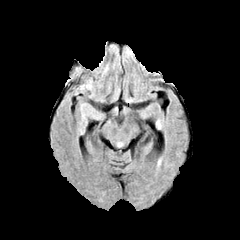
FLAIR magnetic resonance.
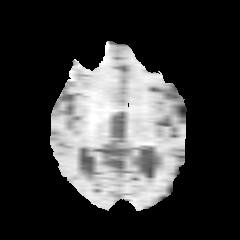
Same slice, T1-weighted MR image.
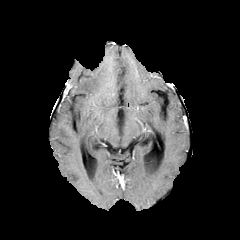
Post-contrast T1-weighted magnetic resonance of the same slice.
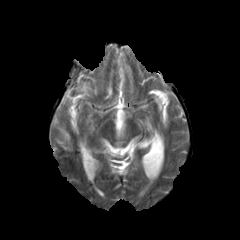
T2-weighted MRI of the same slice.
The edema is bounded by <bbox>80, 80, 95, 91</bbox>.